Abdomen | 512x512 | CT image 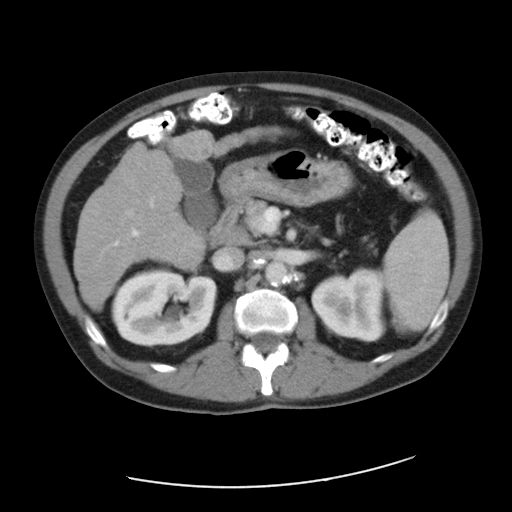 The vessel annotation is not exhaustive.
Hepatic vessel: bbox=[150, 198, 153, 206]; bbox=[112, 241, 118, 245]; bbox=[126, 211, 131, 214]; bbox=[132, 230, 137, 235].
Liver tumor: bbox=[181, 132, 212, 159].